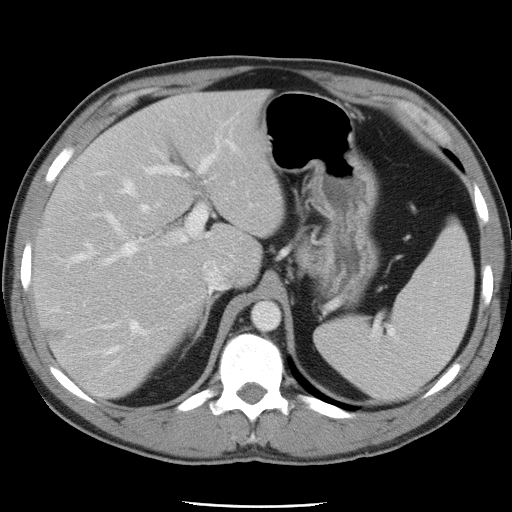 CT. Liver. 512x512 px. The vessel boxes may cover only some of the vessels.
hepatic_vessel:
  - [140,204,149,212]
  - [104,349,114,353]
  - [104,212,123,235]
  - [216,140,217,141]
  - [149,166,178,173]
  - [66,242,94,265]
  - [120,180,135,196]
  - [230,143,232,146]
  - [102,239,142,264]
  - [200,156,211,170]
  - [172,206,206,242]
  - [129,320,147,335]
  - [203,260,227,290]